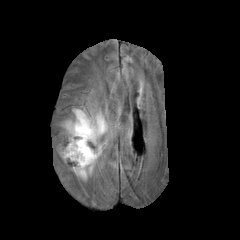
FLAIR MR image.
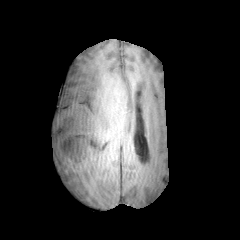
T1-weighted magnetic resonance.
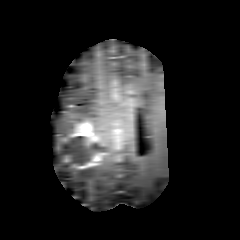
Post-contrast T1-weighted MR.
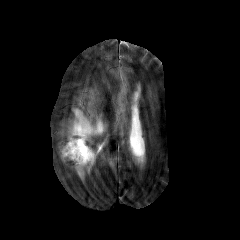
T2-weighted MRI of the same slice.
Head.
Enhancing tumor: bounding box region(79, 153, 103, 168); region(71, 121, 103, 144).
Non-enhancing tumor core: bounding box region(59, 130, 104, 170).
Edema: bounding box region(62, 108, 107, 136); region(74, 169, 91, 179).